CT image
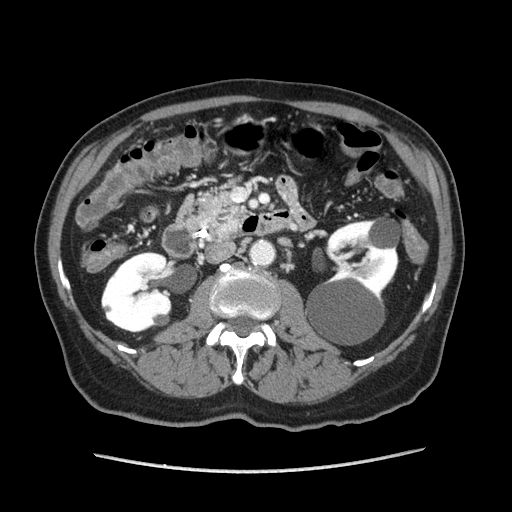 <segmentation>
  <pancreatic_tumor>bbox(222, 219, 237, 233)</pancreatic_tumor>
  <pancreas>bbox(189, 192, 247, 239)</pancreas>
</segmentation>